Head | Image width 240 mm
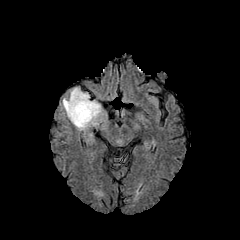
FLAIR MR image.
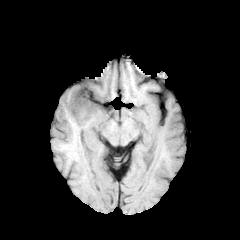
Same slice, T1-weighted MR.
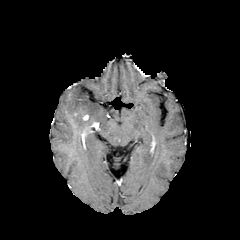
Same slice, post-contrast T1-weighted MRI.
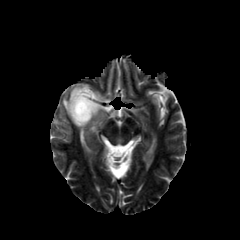
T2-weighted MR of the same slice.
edema: {"x1": 59, "y1": 87, "x2": 101, "y2": 130}